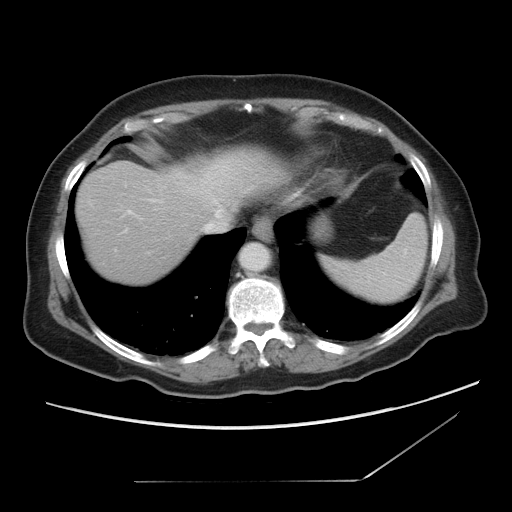
CT image. Liver.
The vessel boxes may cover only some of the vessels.
Findings:
• hepatic vessel: 202,165,228,193; 204,226,208,232; 211,197,222,219